Slice 52 of 102. CT image. Abdomen. 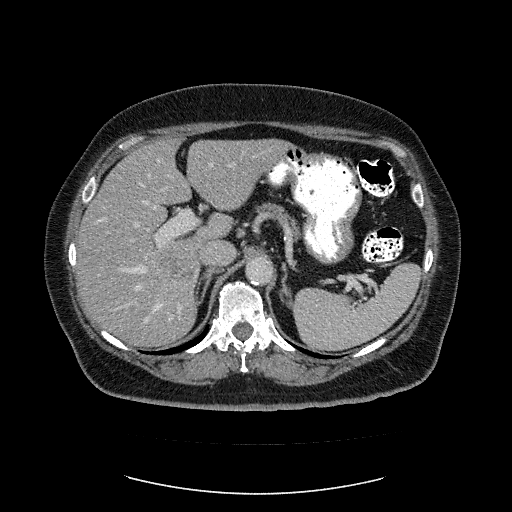

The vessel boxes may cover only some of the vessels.
partial: true
liver_tumor:
  - <box>159,246,199,284</box>
hepatic_vessel:
  # 15 of 23 shown
  - <box>228,163,234,166</box>
  - <box>280,161,283,165</box>
  - <box>134,223,138,226</box>
  - <box>124,265,145,272</box>
  - <box>155,209,198,246</box>
  - <box>145,317,148,321</box>
  - <box>148,174,150,177</box>
  - <box>178,306,180,311</box>
  - <box>136,285,141,289</box>
  - <box>98,217,105,221</box>
  - <box>241,153,244,158</box>
  - <box>170,315,173,320</box>
  - <box>209,163,213,166</box>
  - <box>154,304,161,311</box>
  - <box>200,206,203,210</box>